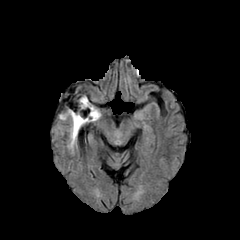
FLAIR MR image.
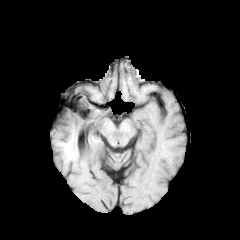
T1-weighted MR image.
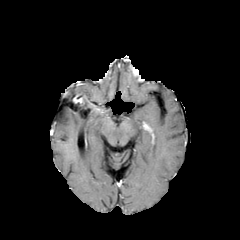
Post-contrast T1-weighted MR image of the same slice.
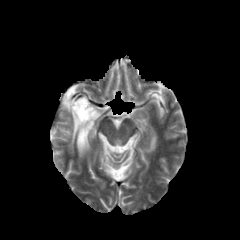
T2-weighted magnetic resonance.
Head, Image size 240x240
{
  "edema": [
    "(left=57, top=108, right=101, bottom=149)"
  ],
  "non-enhancing_tumor_core": [
    "(left=71, top=96, right=97, bottom=125)"
  ],
  "enhancing_tumor": [
    "(left=78, top=96, right=92, bottom=107)"
  ]
}